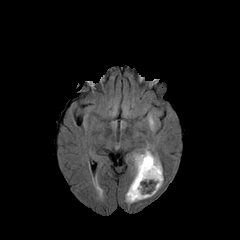
FLAIR magnetic resonance.
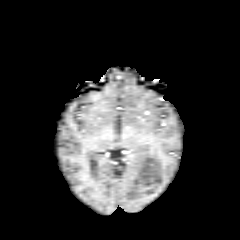
Same slice, T1-weighted MR.
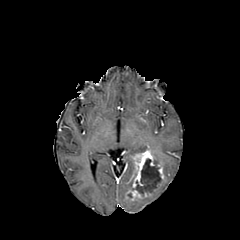
Same slice, post-contrast T1-weighted MR image.
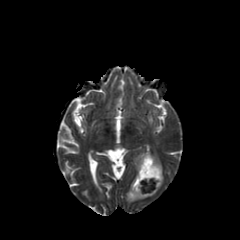
T2-weighted MRI.
Findings:
- non-enhancing tumor core: (left=135, top=159, right=161, bottom=193)
- edema: (left=142, top=144, right=162, bottom=167), (left=132, top=153, right=141, bottom=176), (left=126, top=178, right=163, bottom=203)
- enhancing tumor: (left=125, top=150, right=155, bottom=200), (left=157, top=165, right=163, bottom=178)